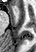
Magnetic resonance

The anterior hippocampus is bounded by 15:8:16:10.